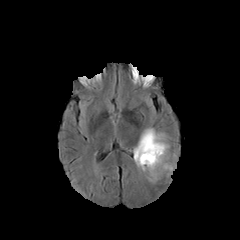
FLAIR MR.
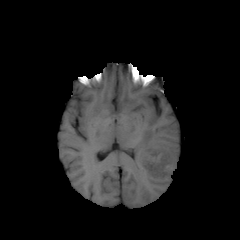
Same slice, T1-weighted MR.
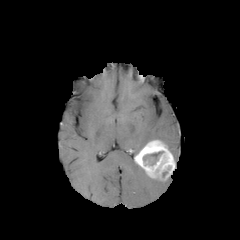
Post-contrast T1-weighted magnetic resonance.
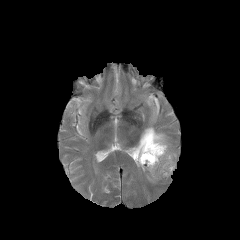
T2-weighted magnetic resonance of the same slice.
The enhancing tumor is located at x1=134 y1=139 x2=176 y2=180. The edema is bounded by x1=131 y1=125 x2=171 y2=153.